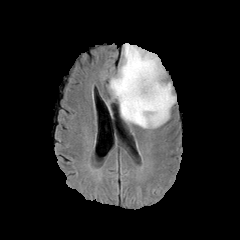
FLAIR magnetic resonance.
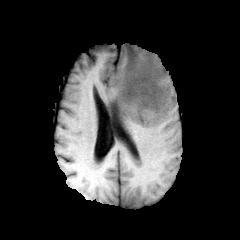
Same slice, T1-weighted magnetic resonance.
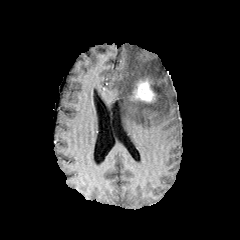
Post-contrast T1-weighted MR of the same slice.
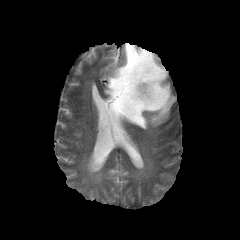
T2-weighted MRI.
Head.
The edema is at l=107, t=43, r=176, b=128. The enhancing tumor is located at l=130, t=78, r=156, b=103.